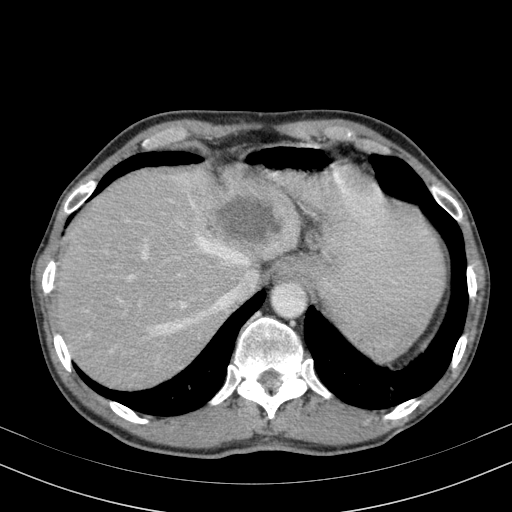

CT scan slice
<segmentation>
  <focal_liver_lesion>[215,198,281,240]</focal_liver_lesion>
  <liver>[57,159,299,390]</liver>
</segmentation>